Liver; CT image; Image size 512x512 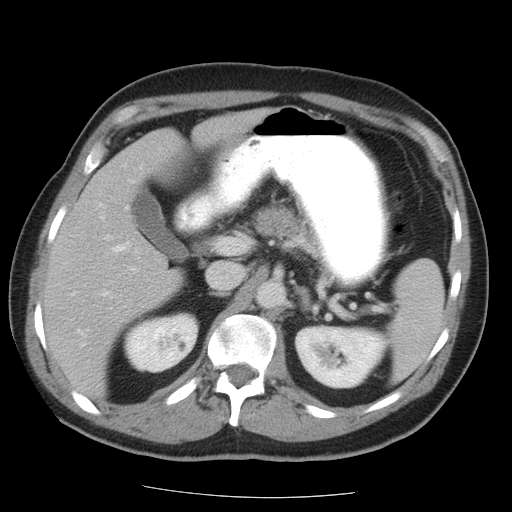 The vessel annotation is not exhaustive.
Hepatic vessel — <box>128,179,135,182</box>, <box>123,164,126,166</box>, <box>84,335,86,336</box>, <box>72,292,75,294</box>, <box>100,204,105,207</box>, <box>125,207,128,209</box>, <box>131,267,137,271</box>, <box>106,235,112,239</box>, <box>78,329,81,332</box>, <box>136,250,137,252</box>, <box>102,216,104,219</box>, <box>81,343,85,346</box>, <box>103,291,108,295</box>, <box>113,241,130,251</box>.